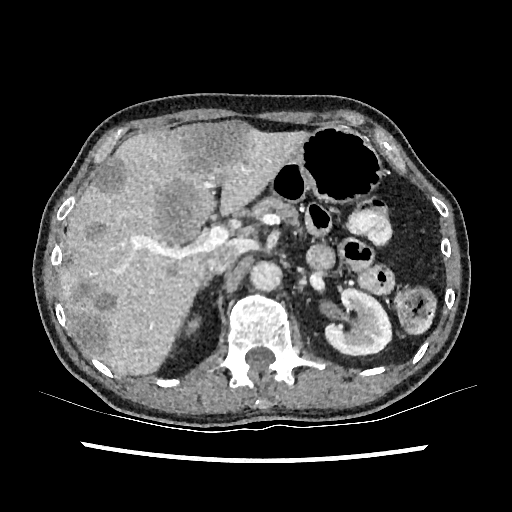 Computed tomography
- kidney: (left=311, top=277, right=323, bottom=289), (left=324, top=289, right=394, bottom=358)
- liver: (left=60, top=130, right=307, bottom=373)
- liver lesion: (left=173, top=122, right=254, bottom=172), (left=61, top=253, right=73, bottom=268), (left=71, top=279, right=96, bottom=302), (left=137, top=339, right=146, bottom=347), (left=93, top=291, right=117, bottom=313), (left=92, top=159, right=125, bottom=192), (left=71, top=314, right=109, bottom=354), (left=156, top=182, right=199, bottom=242), (left=167, top=263, right=177, bottom=276), (left=84, top=222, right=106, bottom=240)